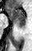 32x51, MRI slice, Hippocampus

Segmented structures:
• posterior hippocampus: (17,24,25,27)
• anterior hippocampus: (5,7,25,23)